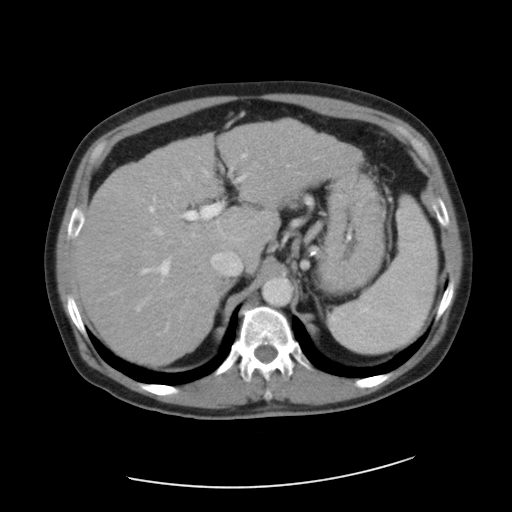
CT image
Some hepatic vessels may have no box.
10 hepatic vessel regions are bounded by [154, 227, 162, 234], [153, 196, 154, 199], [203, 206, 218, 216], [149, 207, 154, 211], [141, 260, 169, 274], [136, 305, 140, 310], [192, 233, 194, 236], [185, 212, 196, 218], [242, 154, 246, 157], [203, 169, 207, 175].